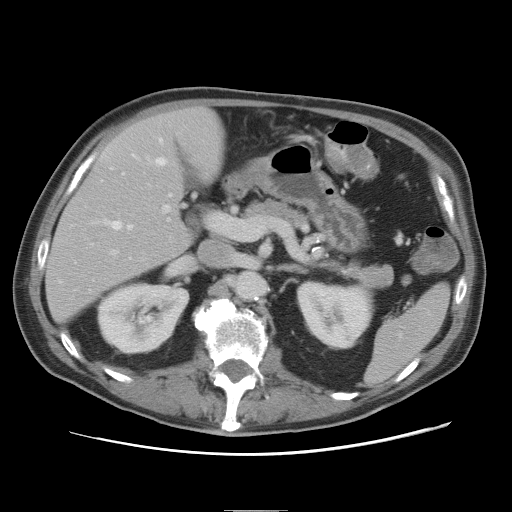

CT slice.
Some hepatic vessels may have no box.
hepatic vessel: 103, 220, 122, 229; 169, 195, 171, 196; 60, 281, 61, 282; 163, 205, 170, 212; 168, 219, 169, 221; 134, 156, 137, 158; 111, 250, 116, 254; 160, 139, 162, 142; 156, 158, 165, 164; 129, 226, 131, 228